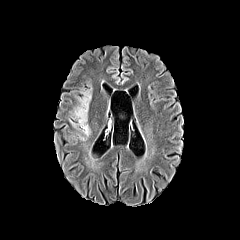
FLAIR magnetic resonance.
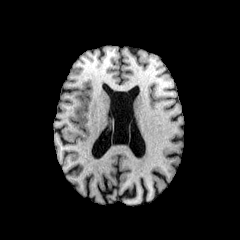
T1-weighted MR of the same slice.
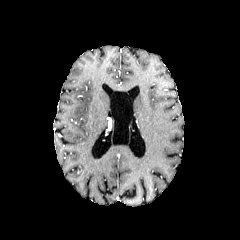
Post-contrast T1-weighted magnetic resonance of the same slice.
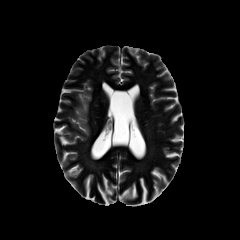
Same slice, T2-weighted MRI.
Brain
<segmentation>
  <edema>{"x1": 69, "y1": 88, "x2": 92, "y2": 141}</edema>
</segmentation>